Slice index 27. CT slice. Image size 512x512.

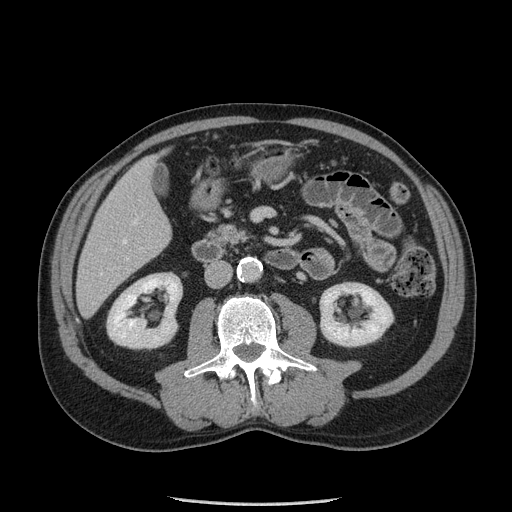

Pancreas = box=[206, 224, 248, 249].